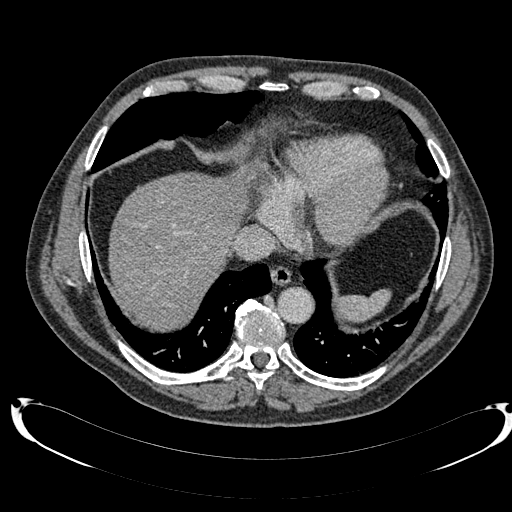
Computed tomography
<segmentation>
  <liver>rect(108, 162, 261, 331)</liver>
</segmentation>